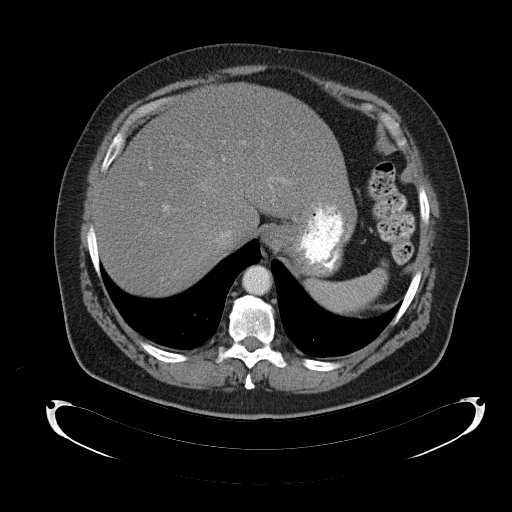 CT image
The spleen is at <bbox>307, 270, 385, 314</bbox>.